CT slice; 512x512

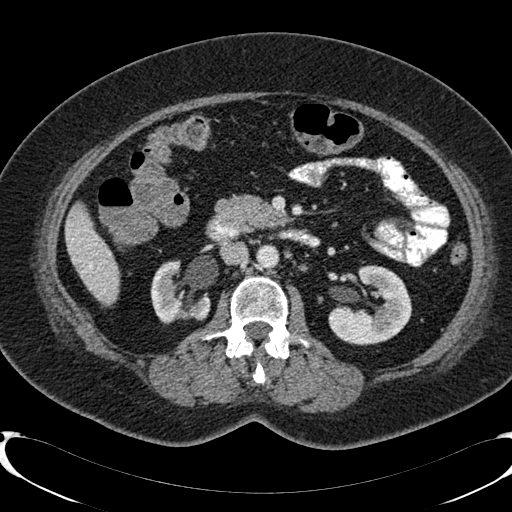 Kidney: bounding box [151,262,209,324], [329,266,410,343].
Liver lesion: bounding box [69,204,85,217].
Liver: bounding box [66,214,118,304].